Head
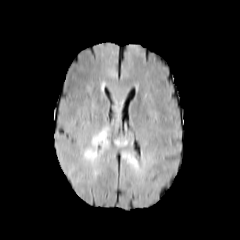
FLAIR MR.
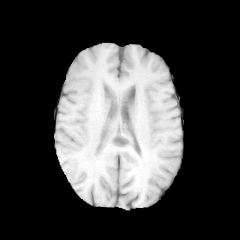
T1-weighted magnetic resonance.
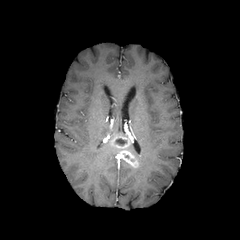
Post-contrast T1-weighted magnetic resonance.
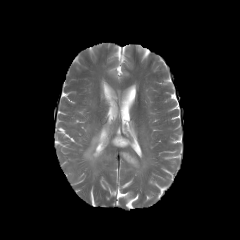
T2-weighted MR.
Findings:
• edema: 83,125,109,164
• non-enhancing tumor core: 114,138,127,145
• enhancing tumor: 112,136,139,167